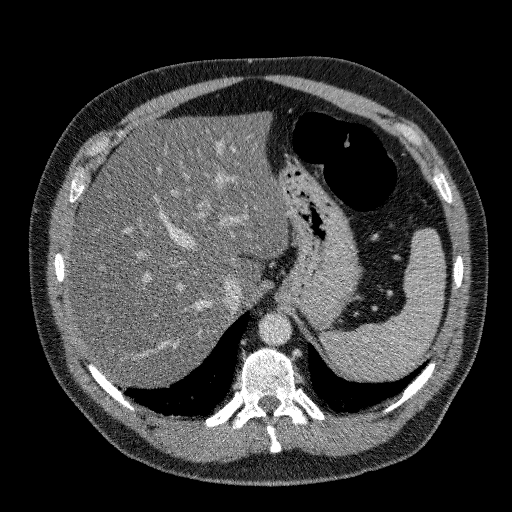

Computed tomography, 512x512
The liver lies within 70:111:288:386.